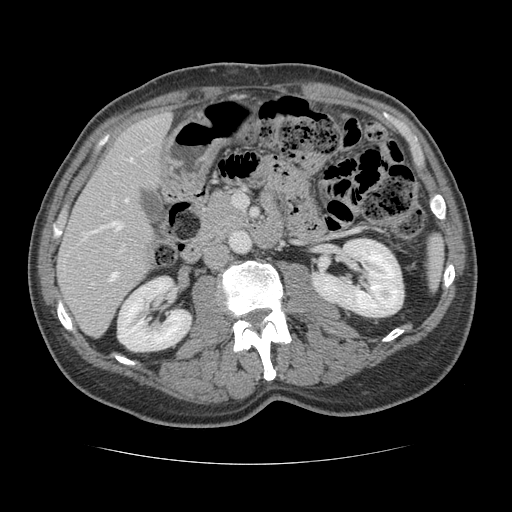
512x512 px | CT scan slice | Liver

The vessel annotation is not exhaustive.
6 hepatic vessel regions appear at rect(141, 149, 144, 151); rect(82, 222, 121, 240); rect(120, 244, 123, 251); rect(125, 199, 127, 200); rect(108, 272, 118, 281); rect(127, 158, 132, 161).